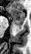 MR. Hippocampus. Annotated regions:
• posterior hippocampus: 17 24 23 28
• anterior hippocampus: 9 6 24 23